FLAIR MRI.
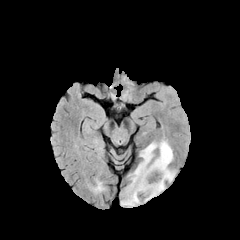
T1-weighted MR image.
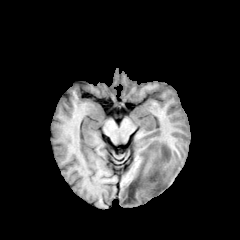
Post-contrast T1-weighted MR image.
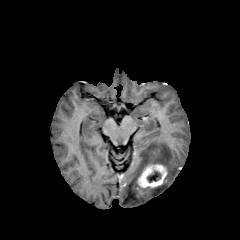
T2-weighted MR image.
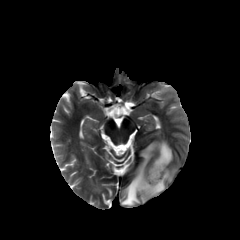
240x240 px.
The enhancing tumor is located at 132 163 167 195. The non-enhancing tumor core is located at 147 171 159 182. The edema is bounded by 121 140 175 205.